Field of view 240x240 mm; Image size 240x240
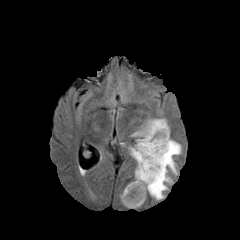
FLAIR MR.
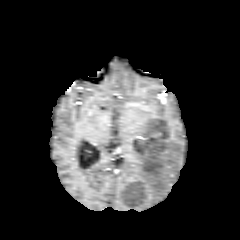
T1-weighted MR image.
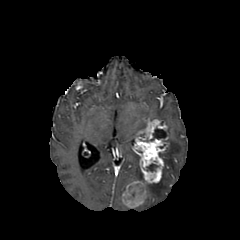
Post-contrast T1-weighted magnetic resonance of the same slice.
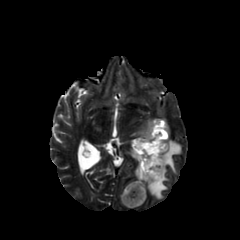
T2-weighted MRI.
Edema = rect(129, 147, 142, 179); rect(147, 138, 181, 200).
Non-enhancing tumor core = rect(153, 129, 167, 138).
Enhancing tumor = rect(120, 120, 169, 207).